Abdomen, Computed tomography, Slice 47/151
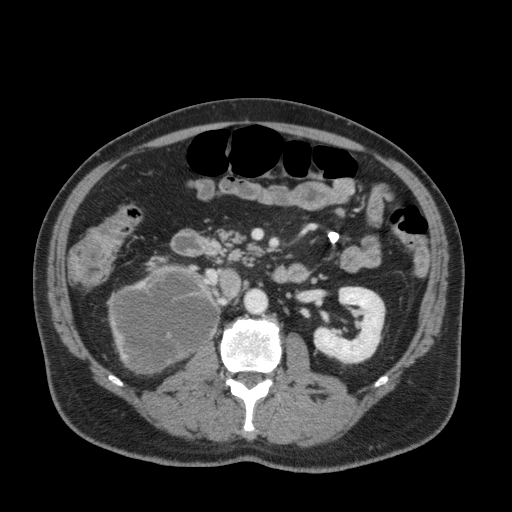

- kidney: (315, 287, 383, 362)